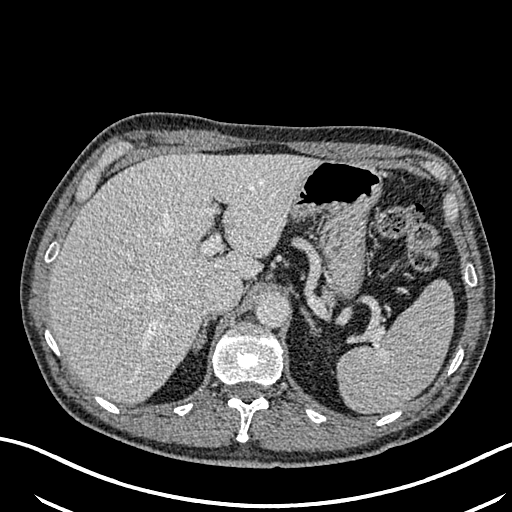

CT slice
The liver appears at l=49, t=154, r=320, b=404.